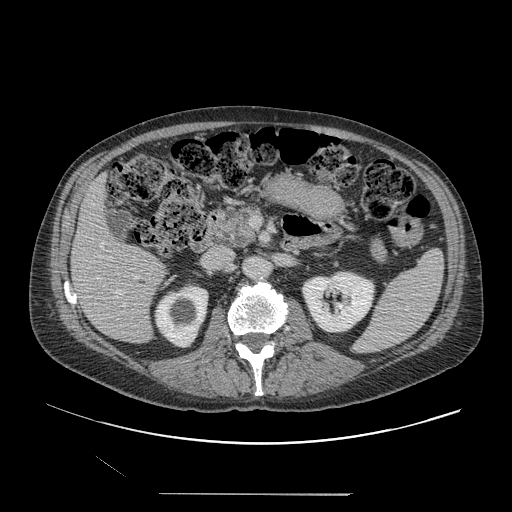
Computed tomography

{
  "pancreas": [
    "<bbox>211, 206, 262, 250</bbox>"
  ]
}